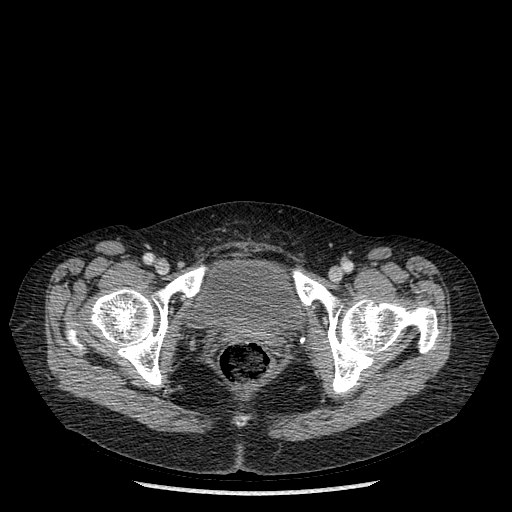 CT

{"bone": ["region(293, 270, 439, 395)", "region(87, 266, 206, 387)", "region(66, 321, 84, 351)"], "urinary_bladder": ["region(188, 255, 303, 341)"]}